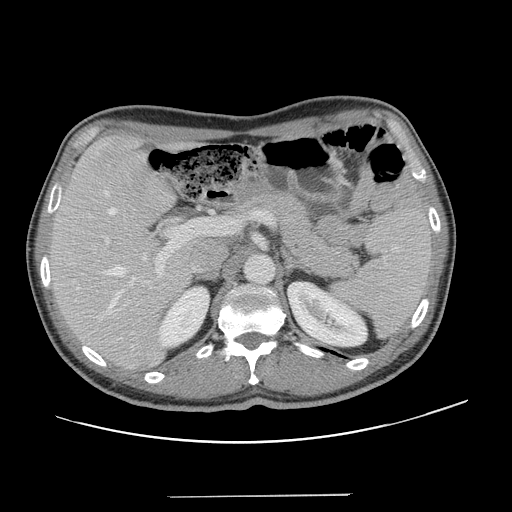
CT. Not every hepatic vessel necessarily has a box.
12 hepatic vessel regions are located at 131,345,133,348; 106,266,124,275; 98,317,102,319; 132,277,135,280; 89,216,91,217; 107,292,119,312; 157,255,158,258; 105,191,108,194; 106,239,109,243; 159,271,162,273; 142,254,146,259; 108,208,115,214.